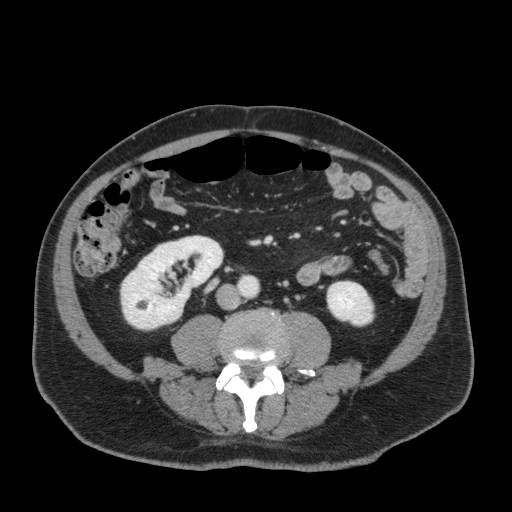 512x512 px; CT image; Abdomen

Kidney: bounding box (left=327, top=282, right=372, bottom=324), (left=121, top=236, right=222, bottom=328).